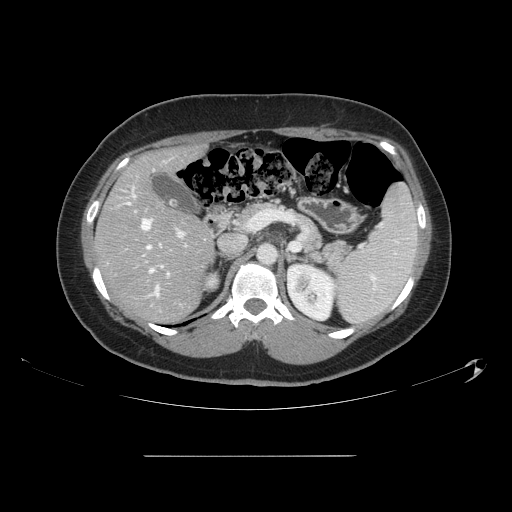

CT, Abdomen

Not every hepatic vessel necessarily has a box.
hepatic vessel: 177, 232, 183, 236; 147, 245, 150, 248; 167, 273, 169, 275; 153, 286, 158, 296; 132, 192, 135, 197; 150, 269, 153, 272; 125, 203, 130, 204; 142, 219, 151, 229